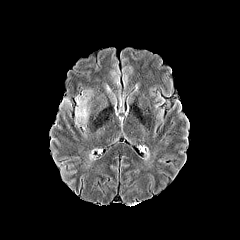
FLAIR MR.
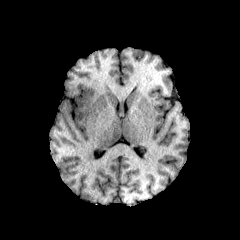
Same slice, T1-weighted MR.
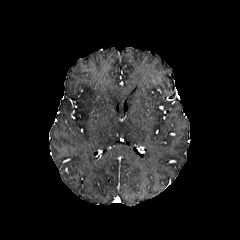
Same slice, post-contrast T1-weighted MRI.
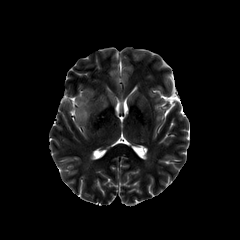
T2-weighted magnetic resonance.
240x240 px, Head
edema: rect(74, 96, 91, 134); rect(59, 100, 72, 110)